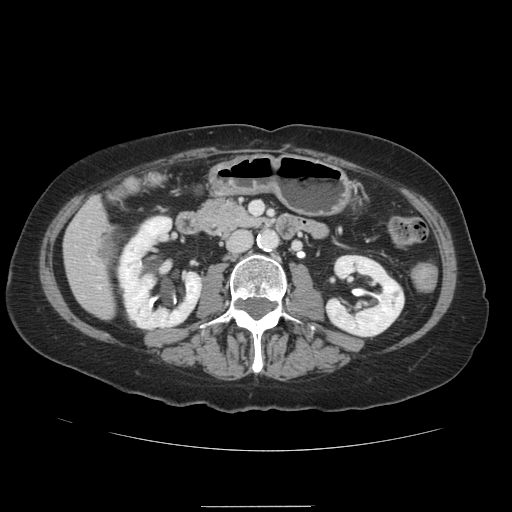

512x512; CT slice; Abdomen

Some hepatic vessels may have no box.
Findings:
* liver tumor: bbox=[99, 233, 112, 264]